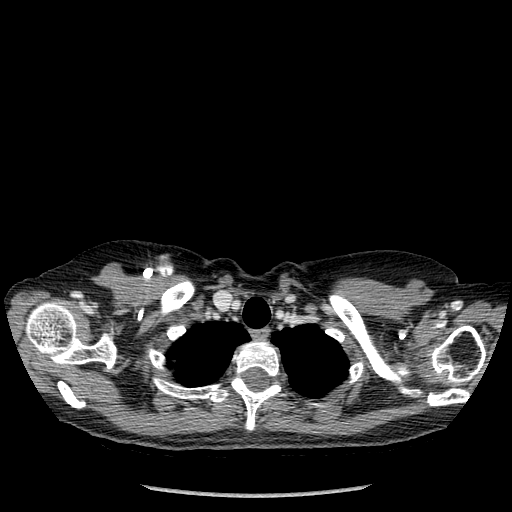
CT image. 512x512 px. Thorax. bone:
  - [57, 381, 85, 408]
  - [325, 327, 344, 342]
  - [427, 388, 469, 406]
  - [329, 294, 421, 396]
  - [26, 302, 116, 369]
  - [153, 378, 228, 402]
  - [310, 403, 327, 407]
  - [148, 349, 164, 369]
  - [349, 362, 363, 383]
  - [167, 325, 185, 340]
  - [431, 325, 485, 383]
  - [229, 339, 280, 430]
  - [160, 280, 194, 315]
lung:
  - [166, 297, 270, 386]
  - [271, 323, 348, 397]